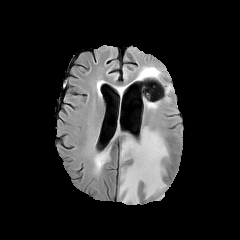
FLAIR magnetic resonance.
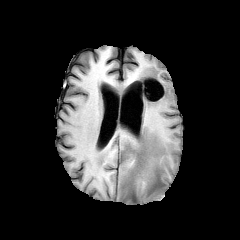
T1-weighted MRI.
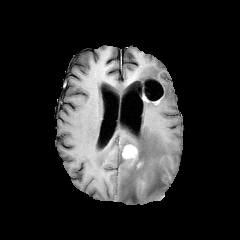
Post-contrast T1-weighted MR of the same slice.
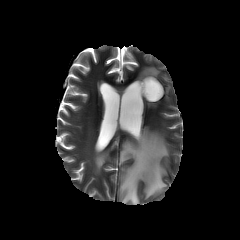
Same slice, T2-weighted MR.
Enhancing tumor: bounding box l=122, t=144, r=137, b=159.
Non-enhancing tumor core: bounding box l=134, t=150, r=145, b=169.
Edema: bounding box l=119, t=126, r=169, b=203; l=138, t=66, r=159, b=79; l=94, t=152, r=108, b=170.